FLAIR MRI.
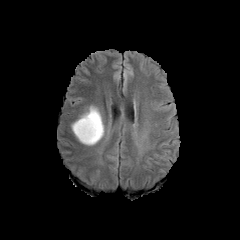
T1-weighted MR.
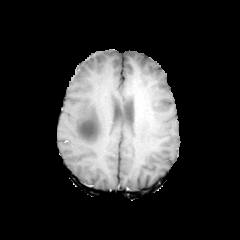
Post-contrast T1-weighted magnetic resonance.
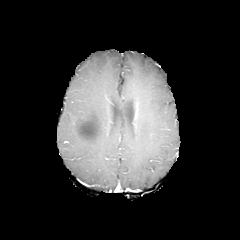
T2-weighted MRI.
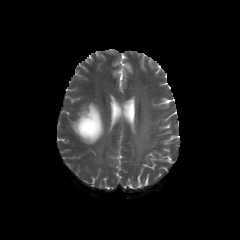
Image size 240x240
non-enhancing tumor core: bbox=[81, 122, 95, 136] | edema: bbox=[71, 102, 106, 146]